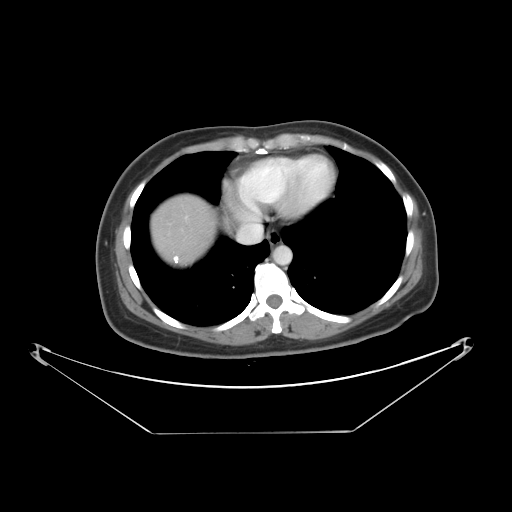

CT scan slice.
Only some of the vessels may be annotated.
{"liver_tumor": ["[172, 252, 190, 267]"]}